MRI slice
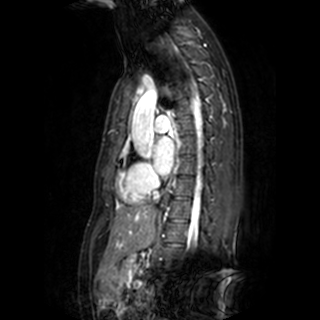
Left atrium — 153, 137, 174, 175.